FLAIR magnetic resonance.
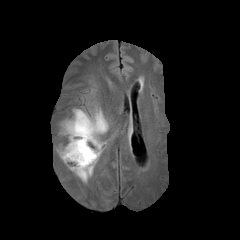
T1-weighted magnetic resonance.
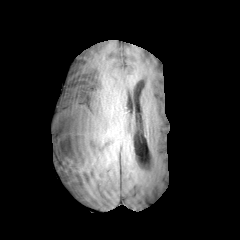
Post-contrast T1-weighted MR.
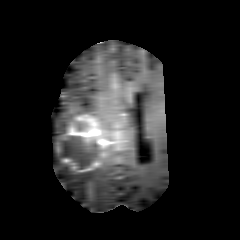
T2-weighted MR image.
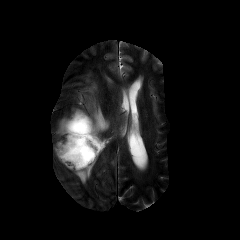
Brain | 240x240
<segmentation>
  <enhancing_tumor>[67, 115, 105, 157]</enhancing_tumor>
  <non-enhancing_tumor_core>[57, 133, 104, 170], [67, 119, 84, 132]</non-enhancing_tumor_core>
  <edema>[58, 157, 92, 182], [58, 108, 108, 135]</edema>
</segmentation>